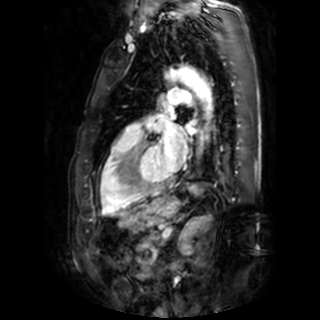
Heart | MRI slice

<segmentation>
  <left_atrium>bbox(159, 127, 187, 171)</left_atrium>
</segmentation>